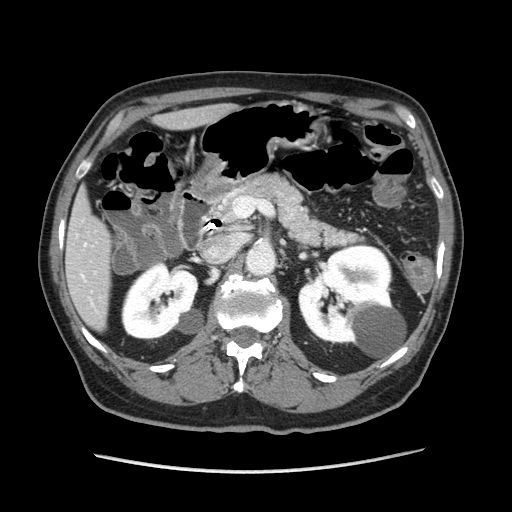

CT scan slice
The pancreas lies within x1=228 y1=173 x2=358 y2=247.